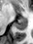

MR image | 33x44 px
Anterior hippocampus: <bbox>21, 17, 24, 17</bbox>.
Posterior hippocampus: <bbox>15, 18, 26, 30</bbox>.